Slice index 36; Image width 240 mm
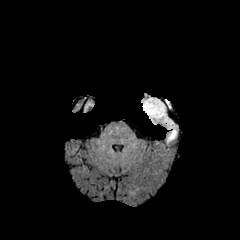
FLAIR MR.
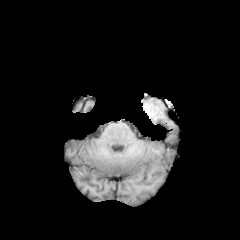
T1-weighted magnetic resonance.
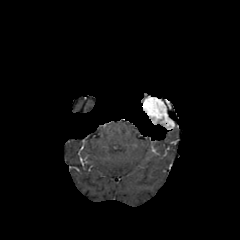
Post-contrast T1-weighted MR image.
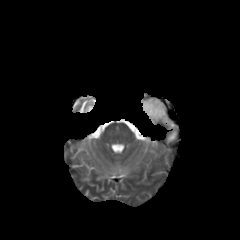
T2-weighted MRI of the same slice.
Enhancing tumor = (142,97,174,127).